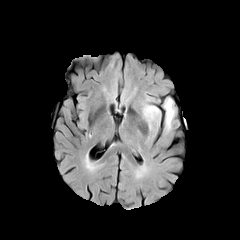
FLAIR magnetic resonance.
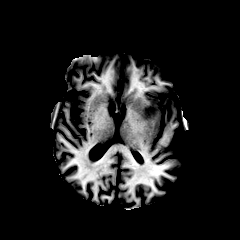
T1-weighted magnetic resonance.
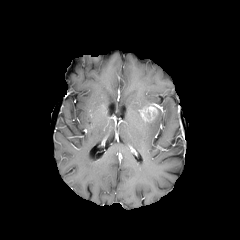
Same slice, post-contrast T1-weighted MR.
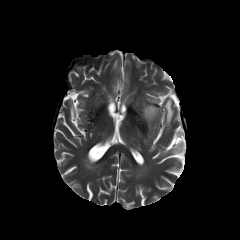
T2-weighted MR of the same slice.
Brain
Annotated regions:
* enhancing tumor: bbox(144, 106, 156, 115)
* edema: bbox(164, 98, 174, 129)